FLAIR MR image.
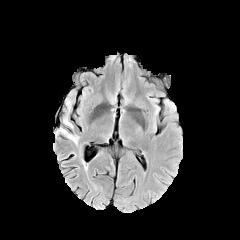
T1-weighted MRI.
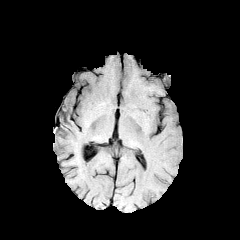
Post-contrast T1-weighted magnetic resonance.
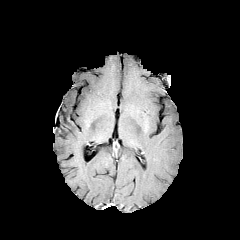
T2-weighted MR image.
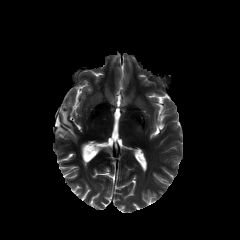
Image size 240x240 | Brain
2 edema regions are bounded by {"x1": 66, "y1": 98, "x2": 72, "y2": 111}, {"x1": 56, "y1": 114, "x2": 77, "y2": 142}.